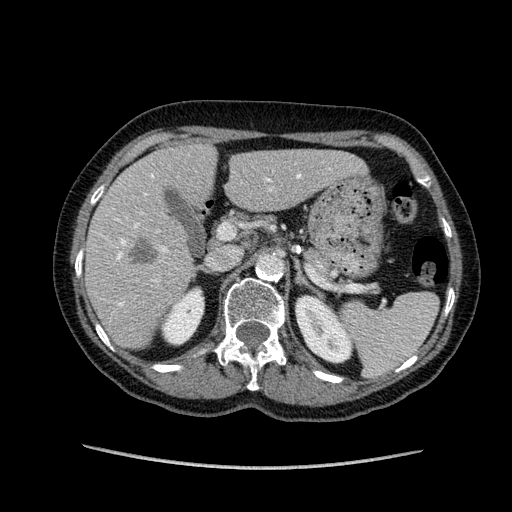

CT
kidney:
  - {"x1": 296, "y1": 297, "x2": 350, "y2": 361}
  - {"x1": 164, "y1": 290, "x2": 203, "y2": 343}
focal_liver_lesion:
  - {"x1": 130, "y1": 241, "x2": 159, "y2": 264}
liver:
  - {"x1": 86, "y1": 147, "x2": 217, "y2": 344}
  - {"x1": 221, "y1": 150, "x2": 359, "y2": 210}